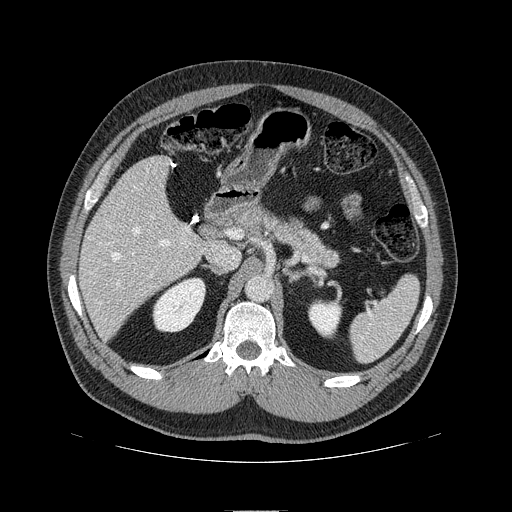 CT slice | Abdomen
pancreas:
  - <bbox>233, 204, 337, 267</bbox>